CT scan slice; Slice index 24
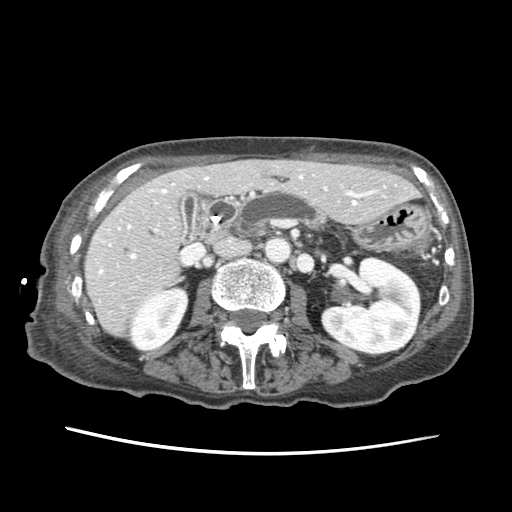 <segmentation>
  <pancreas>rect(238, 191, 326, 228)</pancreas>
</segmentation>